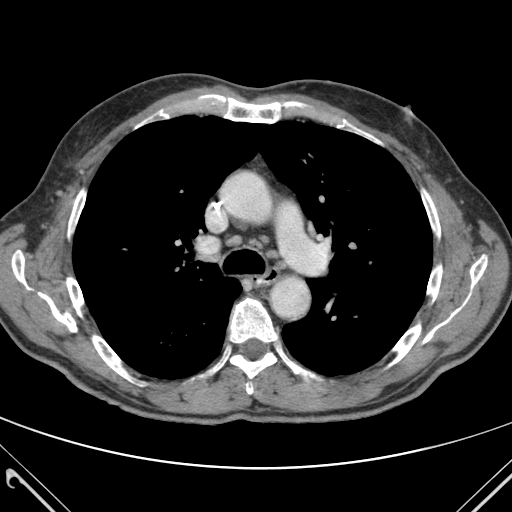
Thorax, Image size 512x512, CT
• lung: <box>72,115,432,378</box>
• bone (top 15 of 18): <box>135,110,171,128</box>, <box>423,299,467,342</box>, <box>470,255,486,287</box>, <box>389,324,420,365</box>, <box>200,95,302,123</box>, <box>92,336,131,381</box>, <box>210,349,276,378</box>, <box>230,298,277,342</box>, <box>66,278,83,316</box>, <box>12,250,29,289</box>, <box>422,190,440,236</box>, <box>68,190,85,235</box>, <box>38,292,76,331</box>, <box>427,265,441,300</box>, <box>277,349,314,377</box>